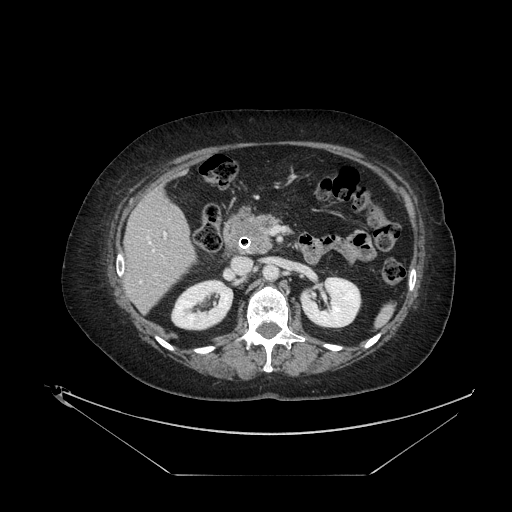 Abdomen | CT image

{"pancreatic_tumor": [{"x1": 233, "y1": 218, "x2": 263, "y2": 237}], "pancreas": [{"x1": 227, "y1": 214, "x2": 280, "y2": 255}]}